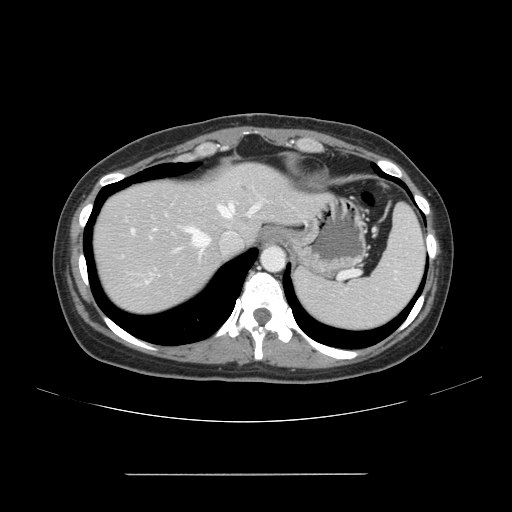
CT image

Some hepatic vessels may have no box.
<segmentation>
  <hepatic_vessel>bbox=[132, 229, 133, 233]; bbox=[153, 229, 155, 230]; bbox=[250, 204, 259, 213]; bbox=[186, 228, 209, 246]; bbox=[218, 204, 233, 217]</hepatic_vessel>
</segmentation>